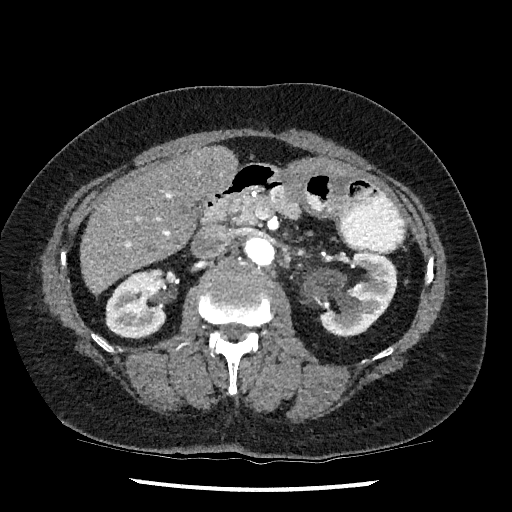
CT, Liver
Kidney: rect(321, 251, 396, 335); rect(106, 270, 176, 337).
Liver: rect(80, 146, 237, 294); rect(292, 160, 357, 178).